FLAIR MR.
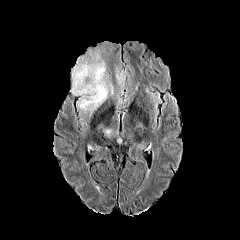
T1-weighted MRI.
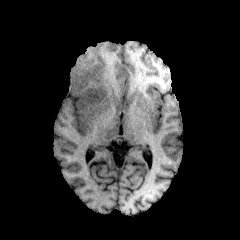
Post-contrast T1-weighted MR image.
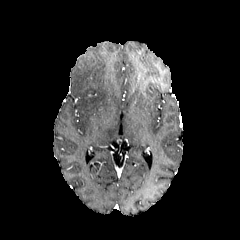
T2-weighted MR image.
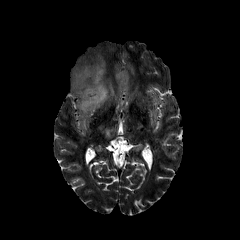
240x240 px
2 edema regions appear at 115 66 126 94, 71 61 113 115.